Computed tomography
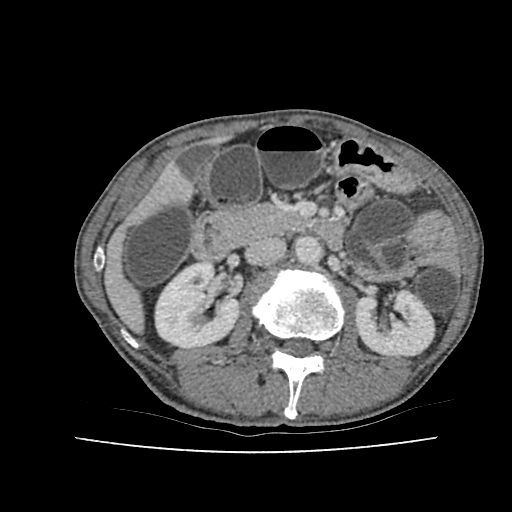

liver:
  - box(128, 168, 186, 226)
  - box(105, 239, 140, 322)
kidney:
  - box(356, 291, 433, 354)
  - box(156, 263, 238, 347)